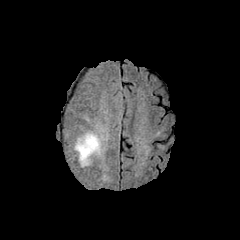
FLAIR MR image.
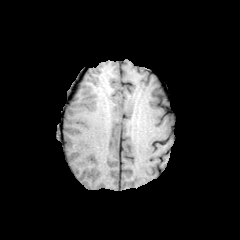
T1-weighted MR image.
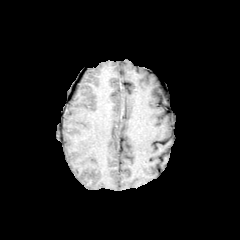
Post-contrast T1-weighted MR image.
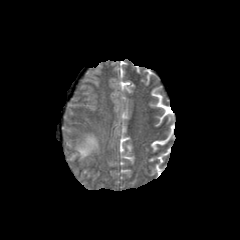
T2-weighted MR.
Brain.
<segmentation>
  <edema>(x1=75, y1=133, x2=100, y2=164)</edema>
</segmentation>